Abdomen; CT image; Field of view 404 mm wide, 1.50 mm slice spacing 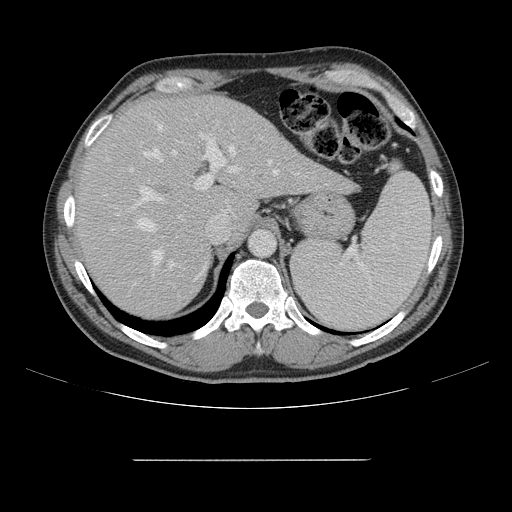 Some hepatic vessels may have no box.
Principal 15 of 17 hepatic vessel regions: bounding box left=138, top=219, right=155, bottom=230; left=144, top=149, right=162, bottom=162; left=130, top=169, right=132, bottom=171; left=268, top=160, right=270, bottom=163; left=153, top=247, right=161, bottom=264; left=230, top=147, right=234, bottom=154; left=172, top=150, right=176, bottom=154; left=168, top=260, right=177, bottom=269; left=273, top=171, right=277, bottom=174; left=200, top=134, right=205, bottom=138; left=158, top=124, right=162, bottom=131; left=195, top=140, right=225, bottom=189; left=132, top=187, right=162, bottom=208; left=228, top=166, right=239, bottom=172; left=182, top=219, right=185, bottom=220.